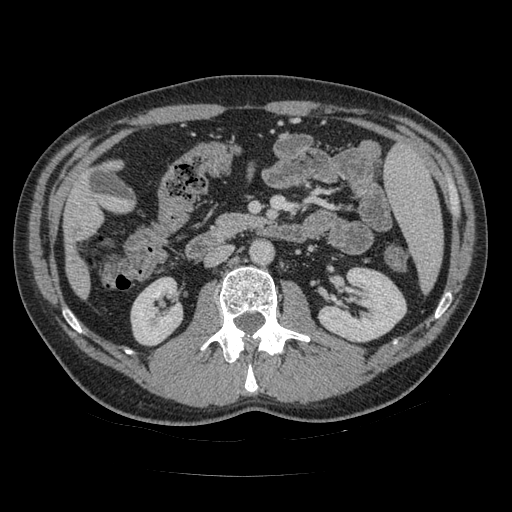
CT scan slice. Abdomen.

Annotated regions:
• pancreas: <bbox>215, 214, 264, 237</bbox>